Slice 69 of 155; Field of view 240 mm wide, 1.00 mm slice spacing
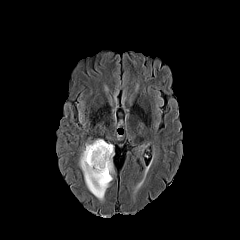
FLAIR MR image.
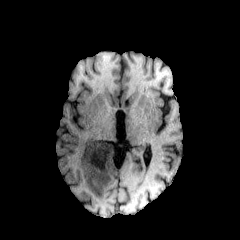
T1-weighted MR.
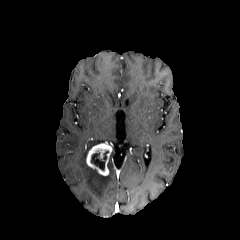
Post-contrast T1-weighted MR image of the same slice.
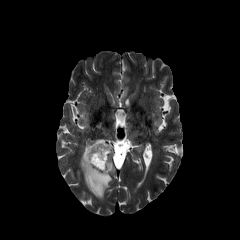
T2-weighted magnetic resonance.
* enhancing tumor: 86 142 112 176
* non-enhancing tumor core: 90 150 108 171
* edema: 78 146 114 200, 87 138 104 150